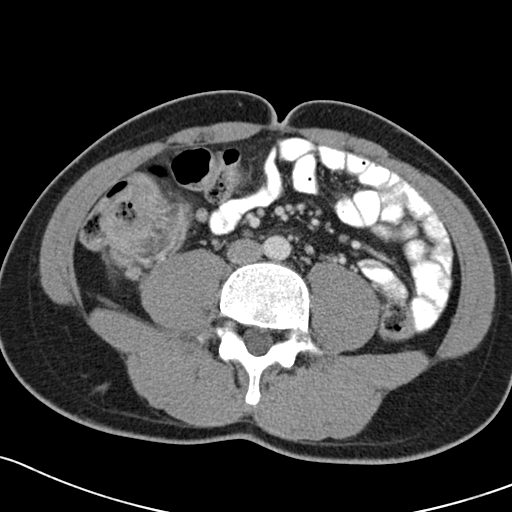 Computed tomography; 512x512
Colon tumor: bounding box 99, 172, 163, 253.